FLAIR magnetic resonance.
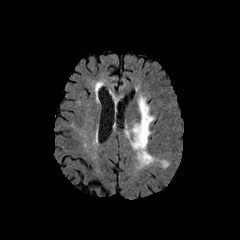
T1-weighted MR image.
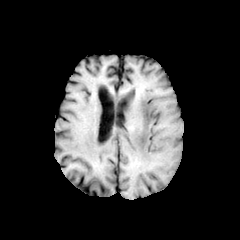
Post-contrast T1-weighted MRI.
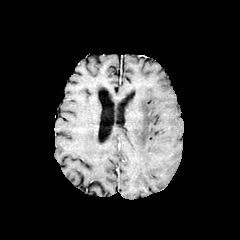
T2-weighted MR.
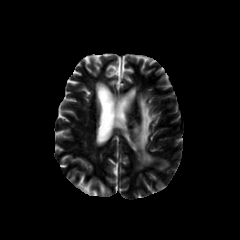
Brain
edema: (160, 160, 169, 168), (123, 94, 157, 168)